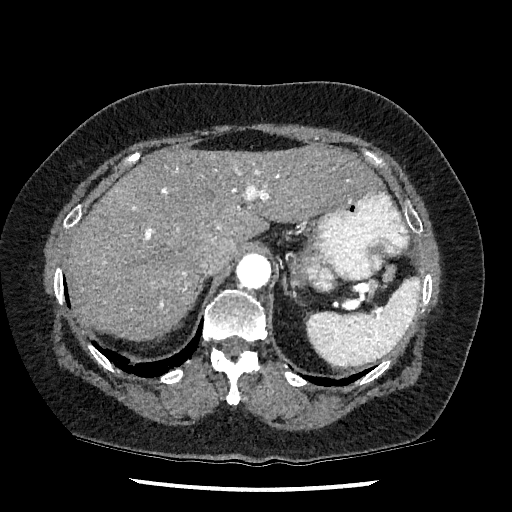
CT slice; Liver
Annotated regions:
- liver: [67,145,380,339]